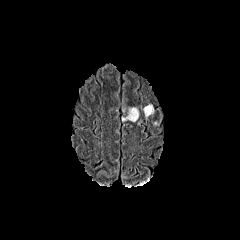
FLAIR MRI.
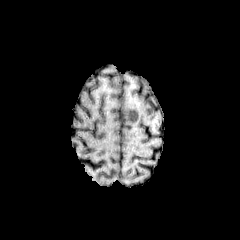
T1-weighted MR image.
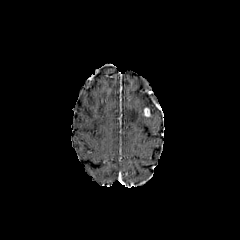
Post-contrast T1-weighted MR.
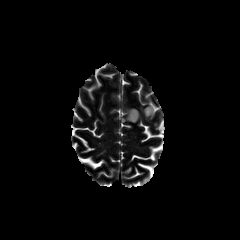
T2-weighted MRI.
Brain
edema:
  - 123 107 140 121